CT scan slice

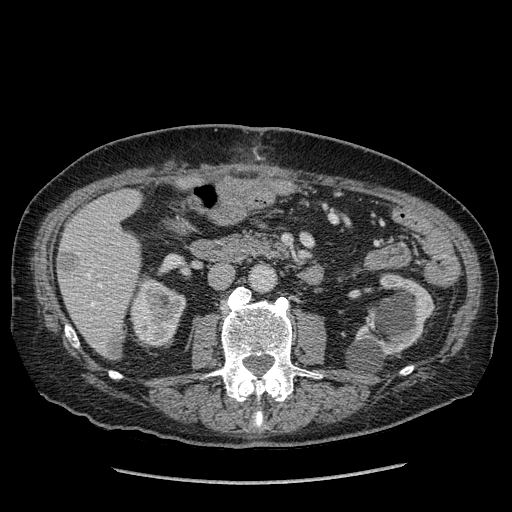 kidney: l=356, t=274, r=434, b=354; l=131, t=280, r=185, b=345 | liver: l=58, t=189, r=141, b=360; l=179, t=179, r=204, b=188 | focal liver lesion: l=108, t=333, r=122, b=359; l=57, t=252, r=79, b=269